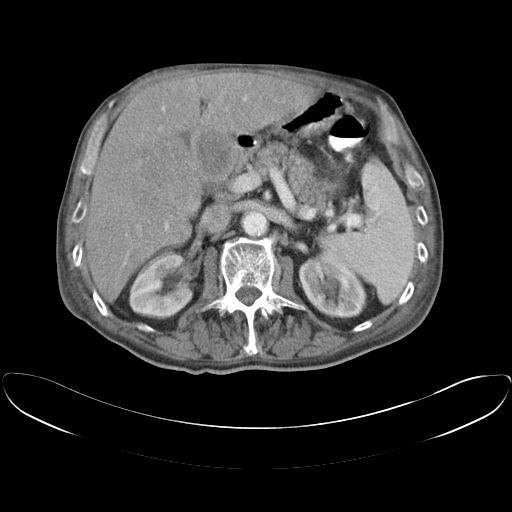 CT slice | Abdomen
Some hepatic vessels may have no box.
Segmented structures:
* hepatic vessel: <box>243,95,247,100</box>, <box>158,127,161,130</box>, <box>125,253,128,261</box>, <box>136,224,141,229</box>, <box>164,222,168,229</box>, <box>225,106,228,110</box>, <box>162,106,165,110</box>, <box>170,215,171,218</box>
* liver tumor: <box>130,138,193,211</box>